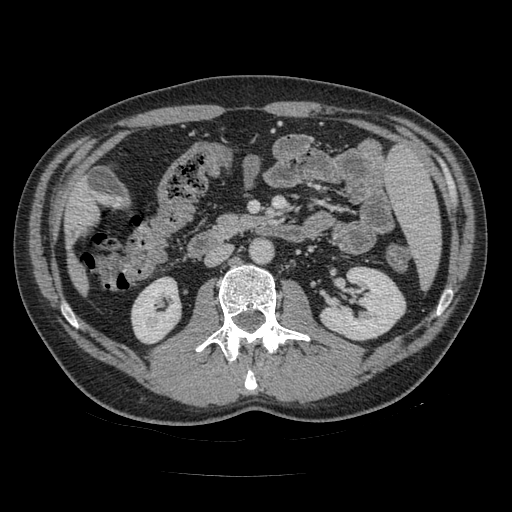

CT scan slice; Abdomen
2 pancreas regions are located at l=262, t=239, r=293, b=272; l=217, t=214, r=265, b=236.